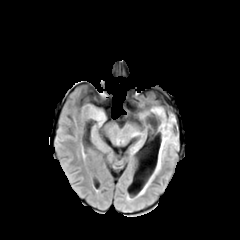
FLAIR MR.
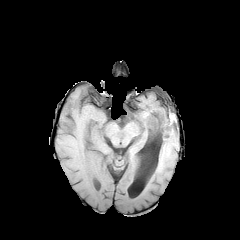
T1-weighted magnetic resonance of the same slice.
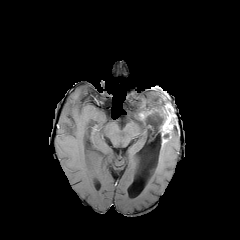
Post-contrast T1-weighted magnetic resonance of the same slice.
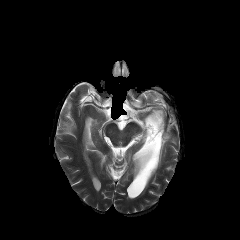
Same slice, T2-weighted MR.
Head
Non-enhancing tumor core = [x1=151, y1=108, x2=173, y2=137].
Enhancing tumor = [x1=160, y1=115, x2=173, y2=136].
Edema = [x1=150, y1=112, x2=159, y2=123], [x1=158, y1=132, x2=175, y2=166].